Brain
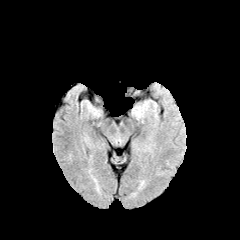
FLAIR MR image.
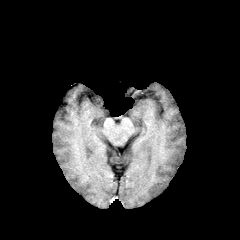
T1-weighted magnetic resonance.
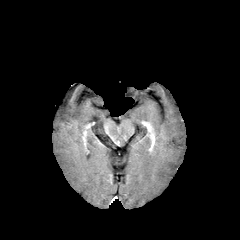
Post-contrast T1-weighted MR image of the same slice.
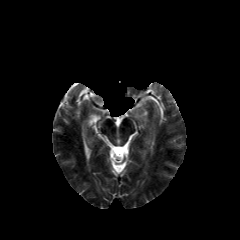
T2-weighted MR.
{"edema": ["<bbox>136, 105, 144, 117</bbox>"]}